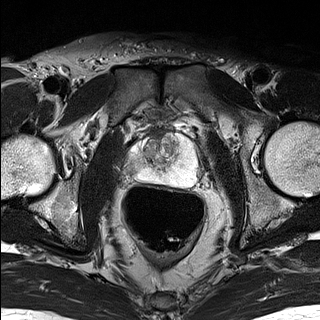
T2-weighted MR image.
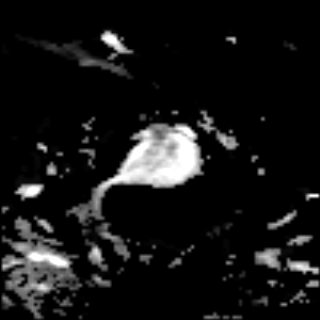
ADC MR.
Prostate.
The prostate transition zone lies within [143, 130, 179, 168]. The prostate peripheral zone lies within [128, 135, 197, 186].